Image size 512x512. Slice index 42. CT slice.
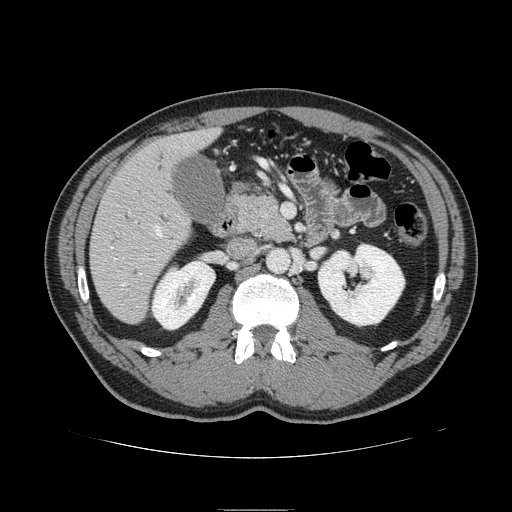
Segmented structures:
- pancreatic tumor: (x1=243, y1=198, x2=279, y2=229)
- pancreas: (x1=236, y1=195, x2=293, y2=240)